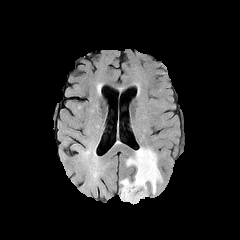
FLAIR magnetic resonance.
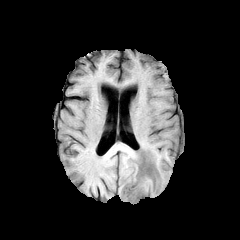
Same slice, T1-weighted MR image.
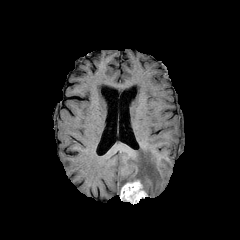
Post-contrast T1-weighted MRI.
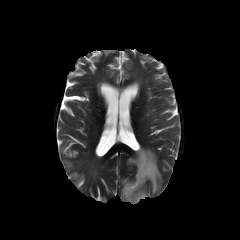
T2-weighted MR image.
Brain
The edema is located at 126 147 162 194. The enhancing tumor is bounded by 120 180 147 204.